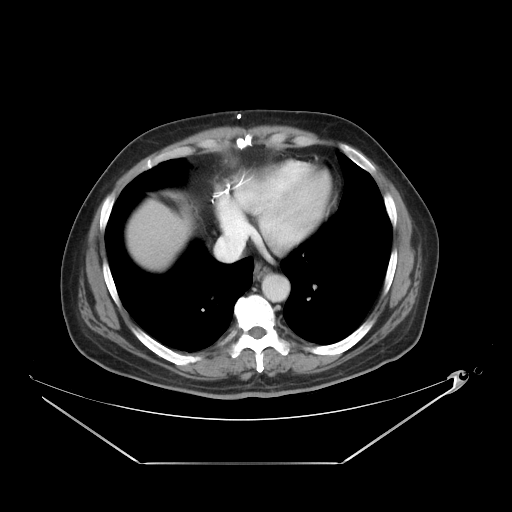 CT
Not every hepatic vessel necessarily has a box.
2 hepatic vessel regions appear at (left=221, top=236, right=226, bottom=244), (left=218, top=243, right=219, bottom=246).